MRI slice; 320x320
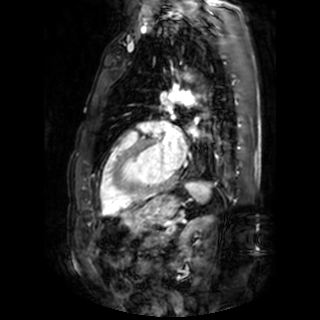

left atrium: [x1=162, y1=131, x2=186, y2=169]